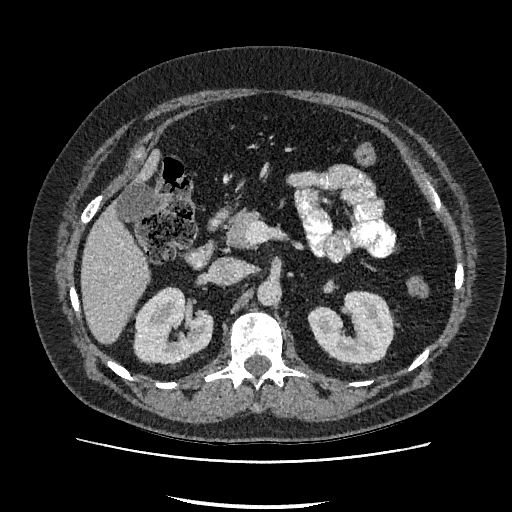 CT slice, Image size 512x512

liver:
  - (x1=136, y1=152, x2=158, y2=181)
  - (x1=81, y1=203, x2=149, y2=342)
kidney:
  - (x1=135, y1=289, x2=212, y2=362)
  - (x1=309, y1=292, x2=392, y2=362)